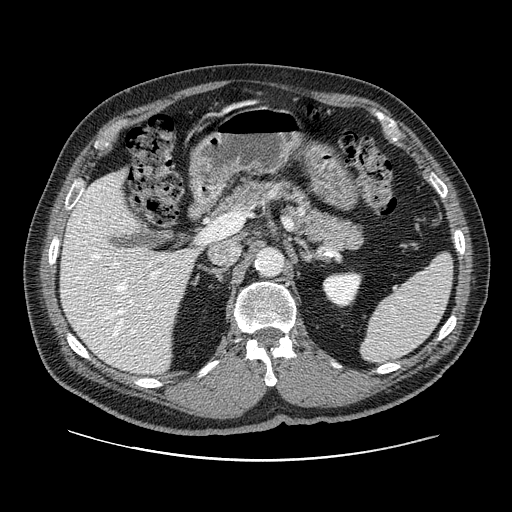

CT scan slice
{
  "pancreas": [
    "187 177 365 250"
  ]
}